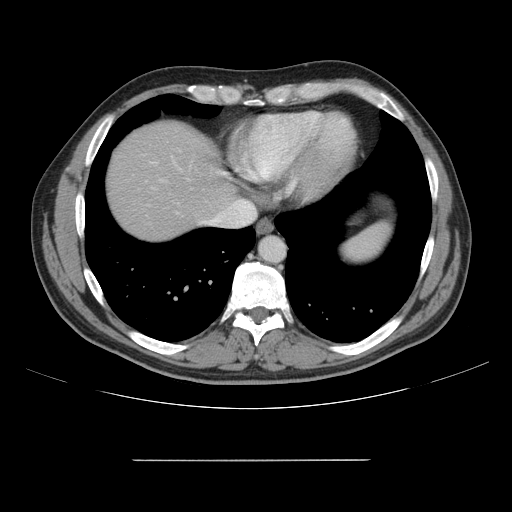 CT image
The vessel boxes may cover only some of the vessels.
Findings:
* hepatic vessel: bbox(151, 162, 154, 163)